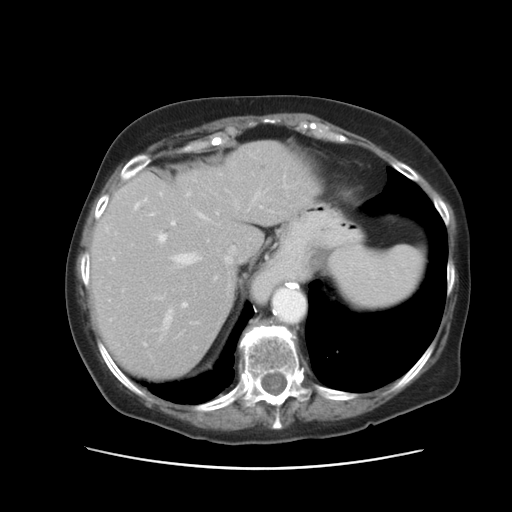

CT slice
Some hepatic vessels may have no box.
Hepatic vessel: bounding box 163 310 172 329, 159 192 162 195, 171 221 174 224, 134 198 146 209, 174 254 199 266, 196 213 207 221, 157 234 165 242, 181 302 186 307, 250 192 258 205, 210 225 250 266, 150 214 153 215, 283 183 286 188.